Slice 88 of 155
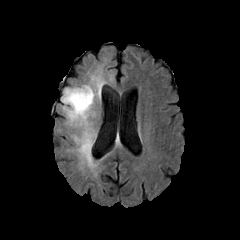
FLAIR magnetic resonance.
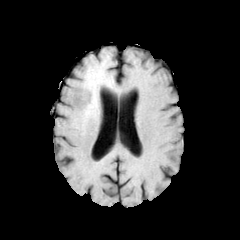
T1-weighted MR image.
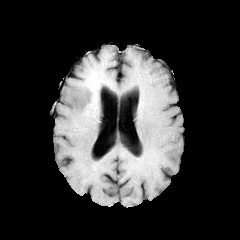
Same slice, post-contrast T1-weighted MR.
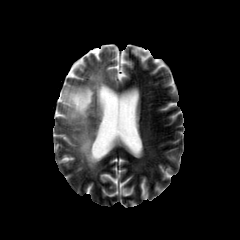
T2-weighted magnetic resonance.
Annotated regions:
- non-enhancing tumor core: (82, 75, 100, 117)
- edema: (61, 84, 98, 175), (93, 70, 106, 109)